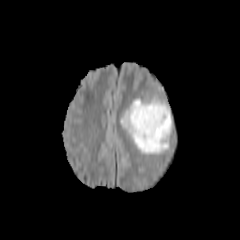
FLAIR magnetic resonance.
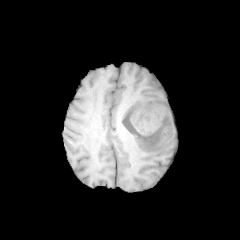
Same slice, T1-weighted MR.
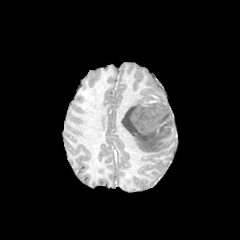
Post-contrast T1-weighted magnetic resonance.
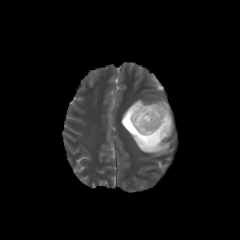
T2-weighted MRI.
Image size 240x240
Segmented structures:
* non-enhancing tumor core: rect(121, 102, 172, 140)
* edema: rect(119, 97, 170, 154); rect(153, 100, 171, 114)